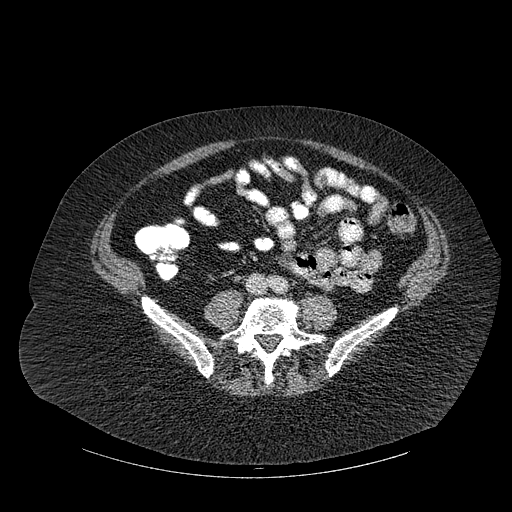 CT slice
Bone: region(222, 298, 323, 383); region(325, 308, 397, 376); region(142, 297, 213, 377).